FLAIR MR image.
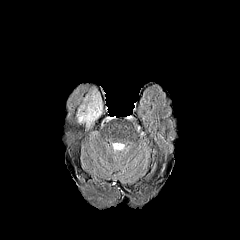
T1-weighted MR.
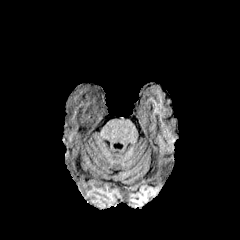
Post-contrast T1-weighted magnetic resonance.
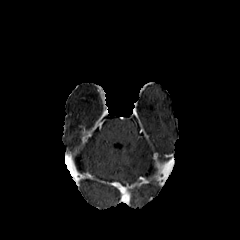
T2-weighted magnetic resonance.
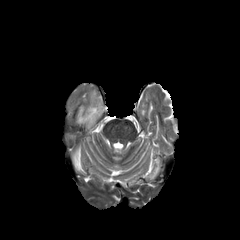
240x240 px
The edema appears at 78 106 102 129.